FLAIR magnetic resonance.
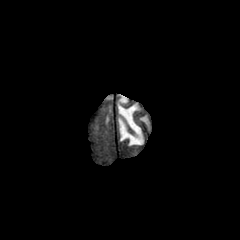
T1-weighted MRI.
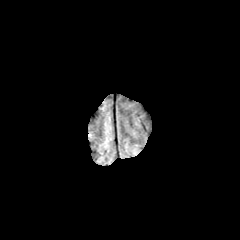
Post-contrast T1-weighted MR.
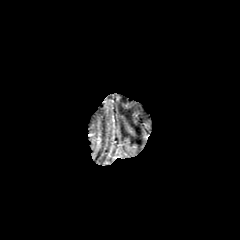
T2-weighted MRI.
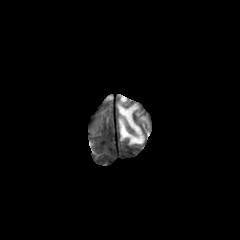
Head.
Edema: bounding box 116 94 144 145, 139 115 150 128.